CT.
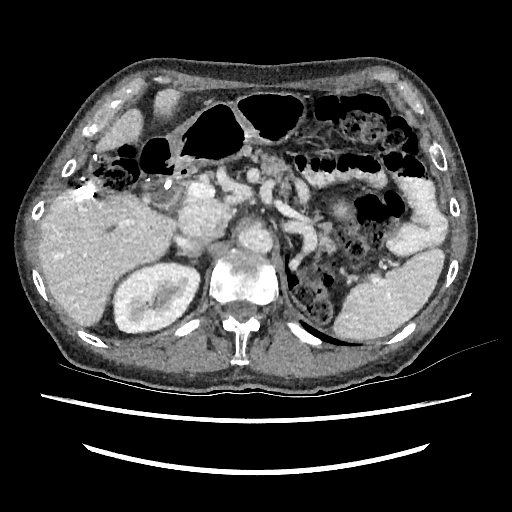
liver:
  - 96:109:142:151
  - 156:90:178:113
  - 40:191:177:325
kidney:
  - 114:263:199:332